512x512 px; Lower abdomen; CT image
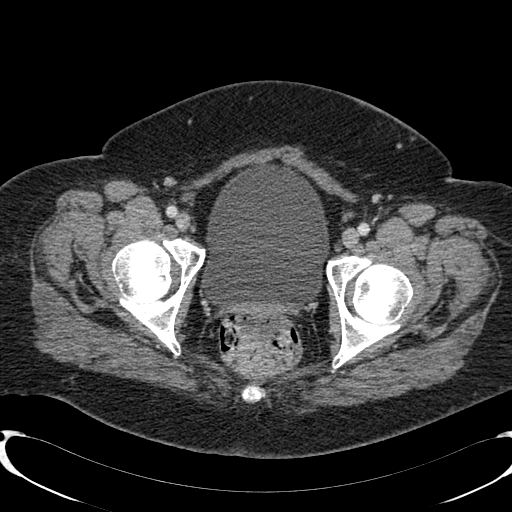 urinary bladder: {"x1": 202, "y1": 161, "x2": 328, "y2": 306}